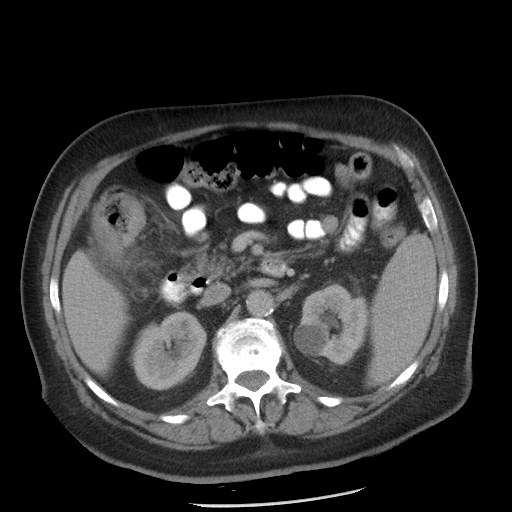 CT slice.
<segmentation>
  <colon_tumor>bbox=[92, 193, 145, 248]</colon_tumor>
</segmentation>